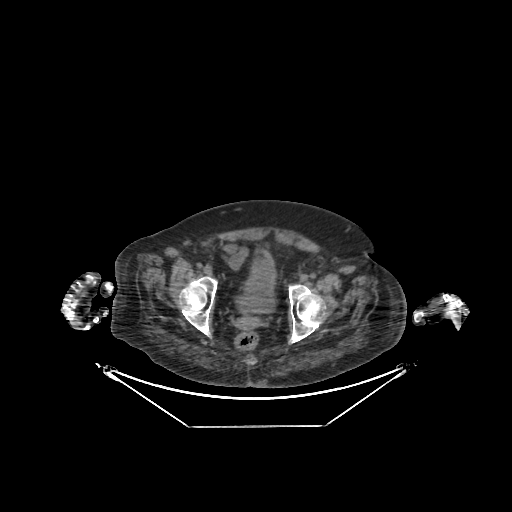
Pelvis | CT scan slice

urinary bladder: [240, 252, 277, 313]